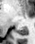 MRI slice. 35x44 px.
Annotated regions:
- posterior hippocampus: {"x1": 16, "y1": 27, "x2": 27, "y2": 35}